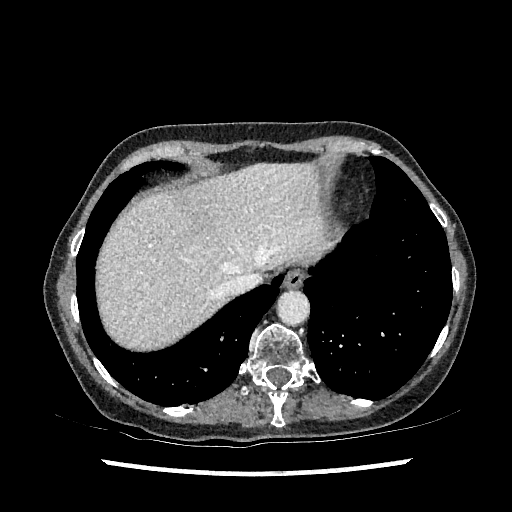 Computed tomography. 512x512 px.

<segmentation>
  <liver>region(97, 164, 324, 347)</liver>
</segmentation>